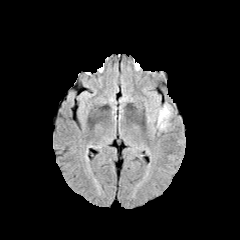
FLAIR MR image.
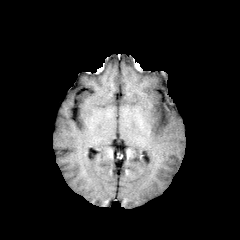
Same slice, T1-weighted magnetic resonance.
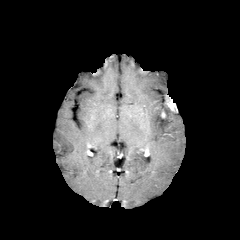
Post-contrast T1-weighted MRI.
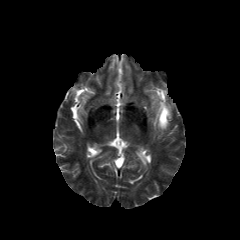
Same slice, T2-weighted magnetic resonance.
Enhancing tumor at 165 99 175 110.
Edema at 156 106 171 130.